Computed tomography | Image width 376 mm
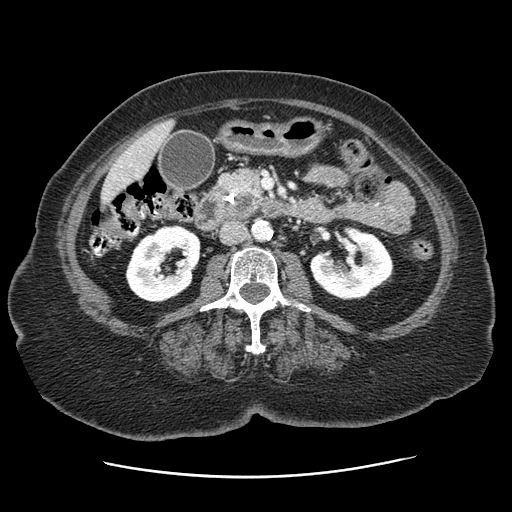
Annotated regions:
* pancreas: x1=216, y1=166, x2=266, y2=221
* pancreatic tumor: x1=228, y1=194, x2=255, y2=217